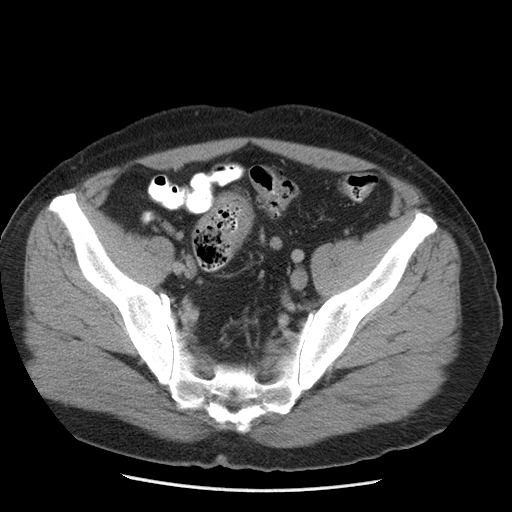
CT image
Segmented structures:
• colon tumor: {"x1": 197, "y1": 193, "x2": 253, "y2": 250}